FLAIR MR.
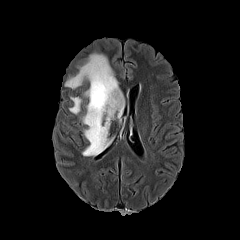
T1-weighted MR.
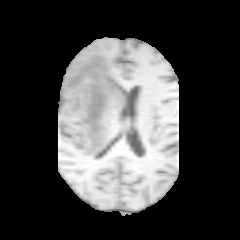
Post-contrast T1-weighted MR.
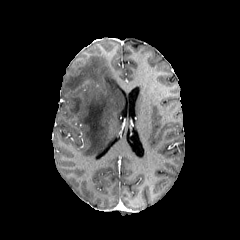
T2-weighted MRI.
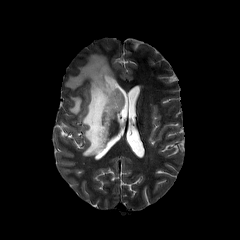
* edema: <bbox>69, 97, 81, 115</bbox>, <bbox>64, 53, 122, 156</bbox>